Abdomen, 512x512 px, Slice 15 of 84, CT scan slice
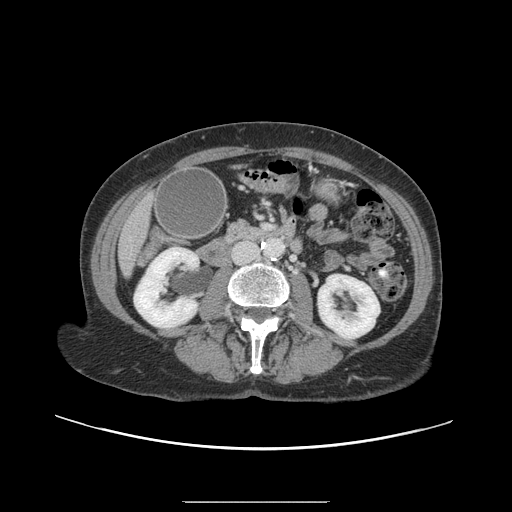
Annotated regions:
• pancreas: 226 222 263 243